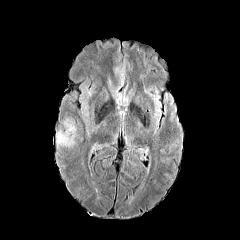
FLAIR MRI.
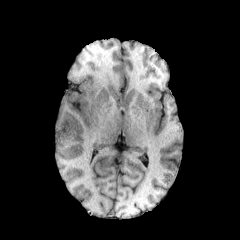
T1-weighted MR image.
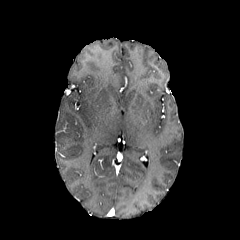
Post-contrast T1-weighted magnetic resonance.
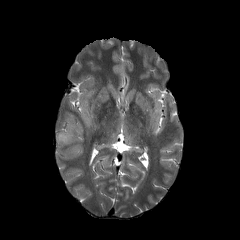
Same slice, T2-weighted magnetic resonance.
Head; 240x240 px
2 edema regions appear at 56 119 75 147, 81 85 96 104.